Field of view 453x453 mm. 512x512 px. CT image.
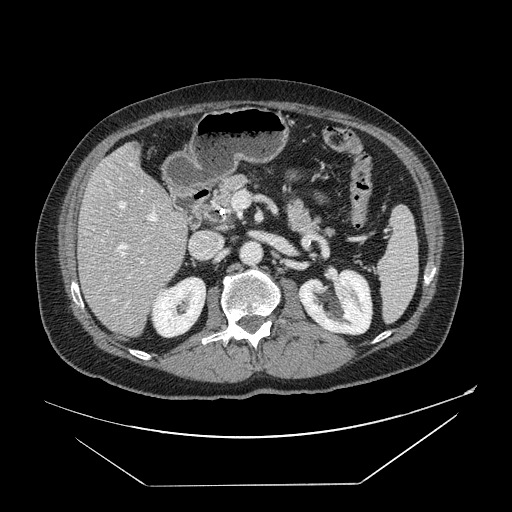 pancreas:
  - (214, 176, 247, 209)
  - (286, 201, 333, 236)